240x240 px
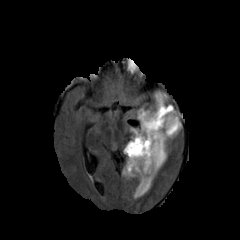
FLAIR MR.
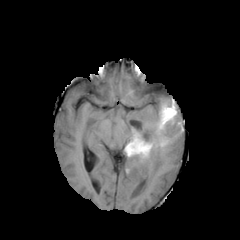
T1-weighted magnetic resonance.
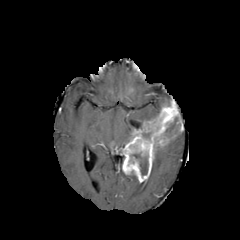
Post-contrast T1-weighted MR image.
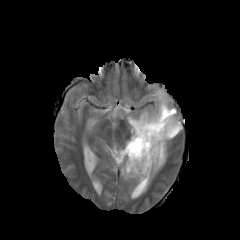
T2-weighted MR.
4 non-enhancing tumor core regions appear at (142,127,152,139), (132,153,147,175), (152,117,181,167), (134,104,164,131). The enhancing tumor lies within (123,104,179,181). 3 edema regions are located at (133,152,167,198), (137,92,166,121), (165,132,178,150).